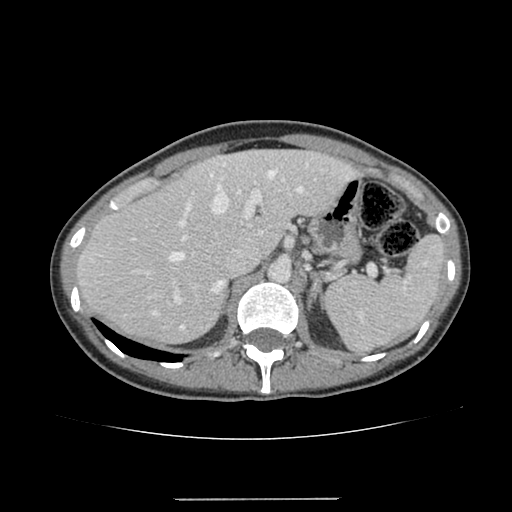

CT slice
The liver appears at bbox(78, 150, 361, 345).